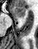
MRI slice | Image size 38x49
anterior hippocampus: [12, 7, 24, 18]